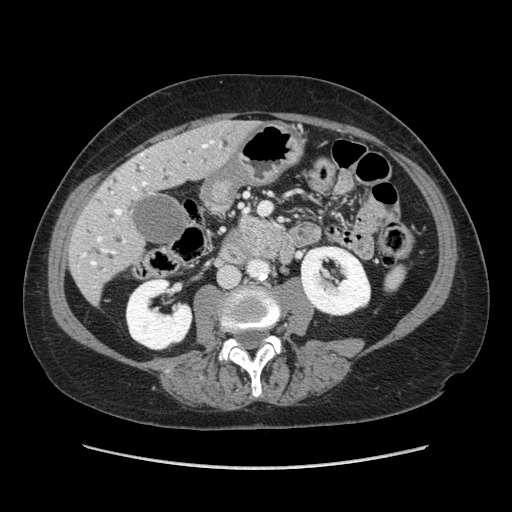
CT slice; Image size 512x512

The pancreas is located at box=[228, 214, 274, 258]. The pancreatic tumor is at box=[231, 234, 247, 249].